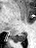 MR image. Medial temporal lobe.
Posterior hippocampus — (12,34,26,42).